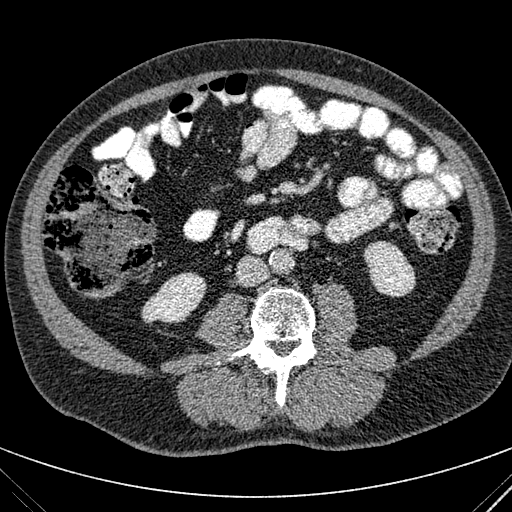
CT, Abdomen
Kidney: bounding box bbox=[142, 273, 205, 322]; bbox=[364, 241, 414, 296].